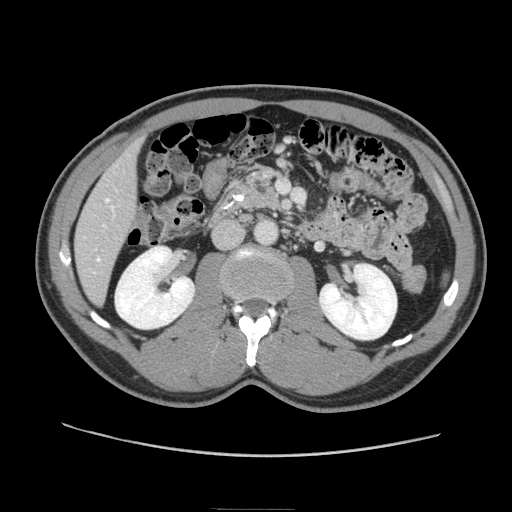

CT
pancreatic tumor: <box>243,185,281,208</box> | pancreas: <box>231,171,281,210</box>